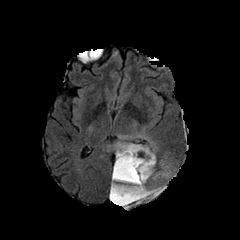
FLAIR MRI.
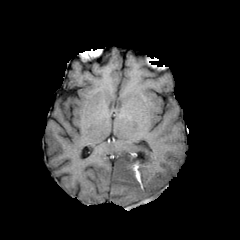
T1-weighted magnetic resonance of the same slice.
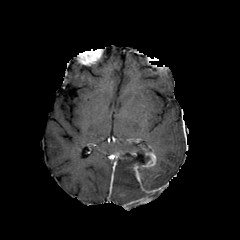
Post-contrast T1-weighted MR image of the same slice.
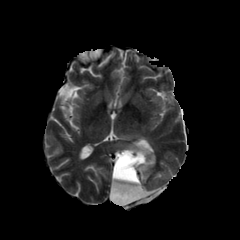
T2-weighted MRI of the same slice.
Brain
<segmentation>
  <enhancing_tumor>bbox=[123, 196, 149, 206]; bbox=[141, 186, 163, 193]; bbox=[140, 151, 155, 169]; bbox=[133, 164, 141, 182]</enhancing_tumor>
  <edema>bbox=[116, 143, 139, 152]; bbox=[142, 165, 165, 188]; bbox=[114, 180, 143, 197]</edema>
  <non-enhancing_tumor_core>bbox=[108, 144, 157, 207]</non-enhancing_tumor_core>
</segmentation>